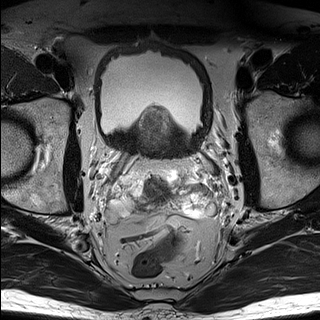
T2-weighted MR.
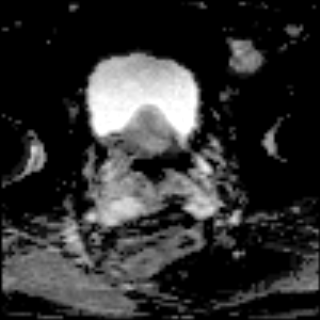
Same slice, ADC MRI.
Prostate.
<segmentation>
  <prostate_transition_zone>box=[142, 108, 168, 138]</prostate_transition_zone>
</segmentation>